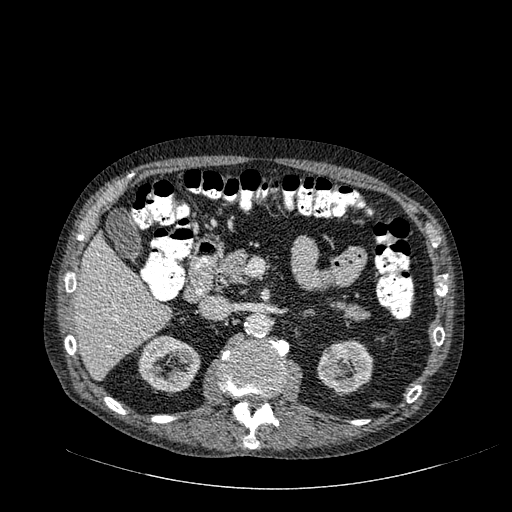

Abdomen. CT.
{"kidney": ["(317,340,372,395)", "(138,335,200,393)"], "liver": ["(75,234,169,378)"]}